Abdomen | Computed tomography

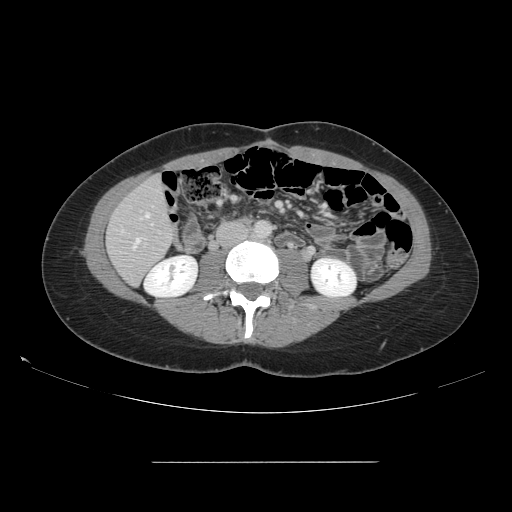

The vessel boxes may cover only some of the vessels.
Hepatic vessel: bbox=[132, 238, 141, 248]; bbox=[151, 224, 152, 225]; bbox=[140, 218, 142, 219]; bbox=[145, 239, 146, 241]; bbox=[121, 230, 122, 233]; bbox=[144, 213, 149, 217].